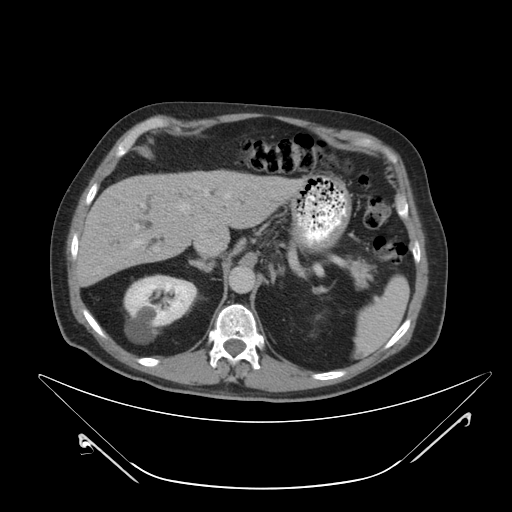

CT slice. Abdomen. The pancreas is located at [350, 260, 367, 278].